Slice index 607 | CT | Liver
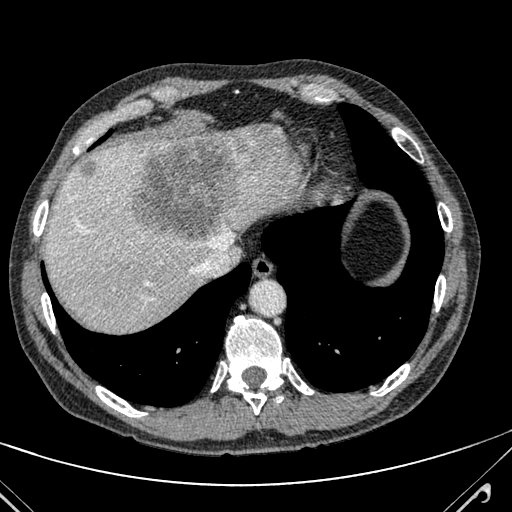 <segmentation>
  <focal_liver_lesion>{"x1": 133, "y1": 137, "x2": 243, "y2": 242}, {"x1": 79, "y1": 161, "x2": 94, "y2": 177}</focal_liver_lesion>
  <liver>{"x1": 228, "y1": 247, "x2": 240, "y2": 263}, {"x1": 46, "y1": 125, "x2": 294, "y2": 330}</liver>
</segmentation>